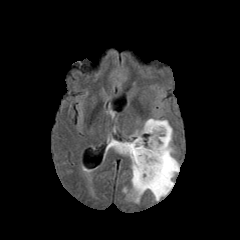
FLAIR MR.
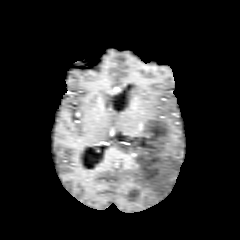
T1-weighted MR of the same slice.
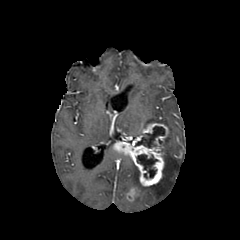
Same slice, post-contrast T1-weighted MR image.
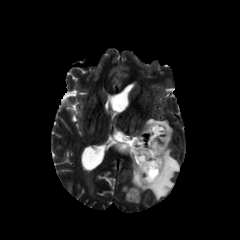
T2-weighted MRI.
Segmented structures:
• non-enhancing tumor core: bbox=[137, 154, 157, 177]; bbox=[136, 127, 165, 147]
• edema: bbox=[131, 160, 138, 185]; bbox=[134, 118, 179, 203]
• enhancing tumor: bbox=[112, 122, 169, 186]; bbox=[125, 186, 140, 202]